Field of view 393 mm wide, 1.50 mm slice spacing; CT scan slice 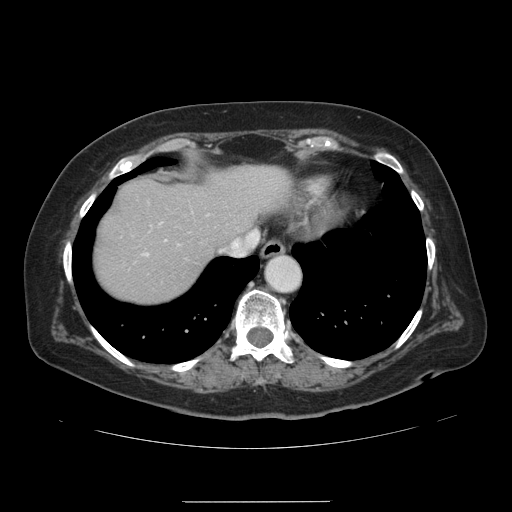
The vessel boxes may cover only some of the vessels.
<segmentation>
  <hepatic_vessel>(left=220, top=249, right=223, bottom=251), (left=232, top=239, right=236, bottom=243), (left=249, top=230, right=252, bottom=233)</hepatic_vessel>
</segmentation>